Liver | CT | Slice 269/463 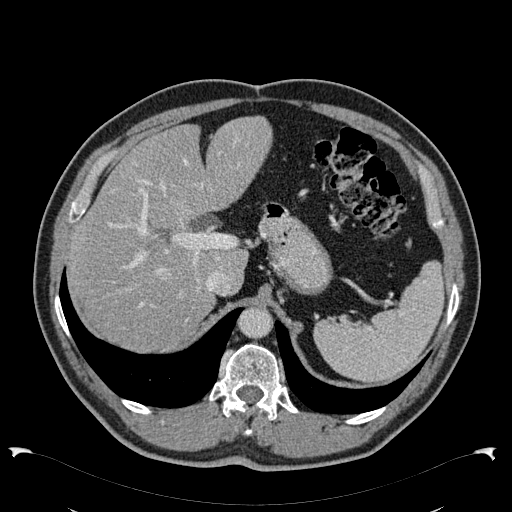

The liver lies within box=[69, 117, 271, 349].